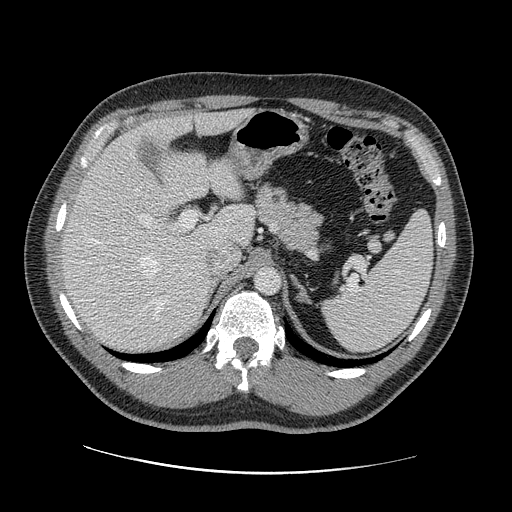

CT scan slice

Annotated regions:
- pancreas: 254, 182, 326, 255